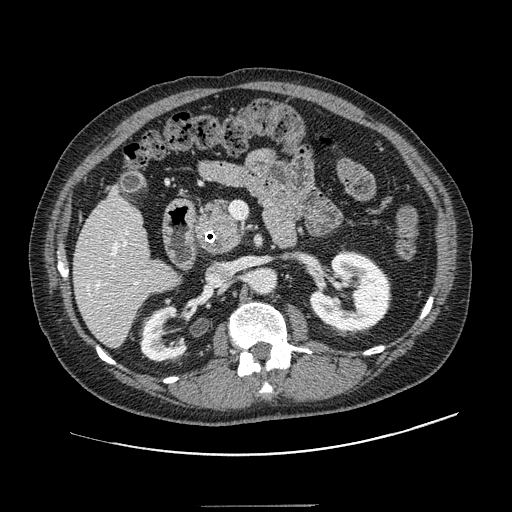
Abdomen | Computed tomography
The pancreas appears at box(194, 198, 243, 255). The pancreatic tumor is bounded by box(213, 239, 227, 253).